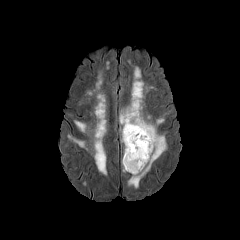
FLAIR MR image.
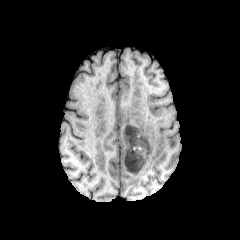
Same slice, T1-weighted MRI.
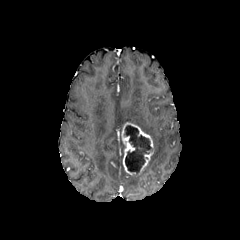
Same slice, post-contrast T1-weighted MRI.
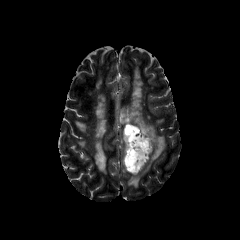
T2-weighted magnetic resonance.
Head
<segmentation>
  <edema>68:136:84:148, 74:120:86:133, 93:94:107:175, 119:67:167:189</edema>
  <non-enhancing_tumor_core>123:125:152:174</non-enhancing_tumor_core>
  <enhancing_tumor>121:123:154:174</enhancing_tumor>
</segmentation>